35x49; Hippocampus; MRI slice 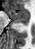

posterior_hippocampus:
  - bbox(17, 21, 21, 21)
  - bbox(22, 22, 26, 24)
anterior_hippocampus:
  - bbox(9, 8, 29, 21)